Slice 221/343, Image size 512x512, CT scan slice 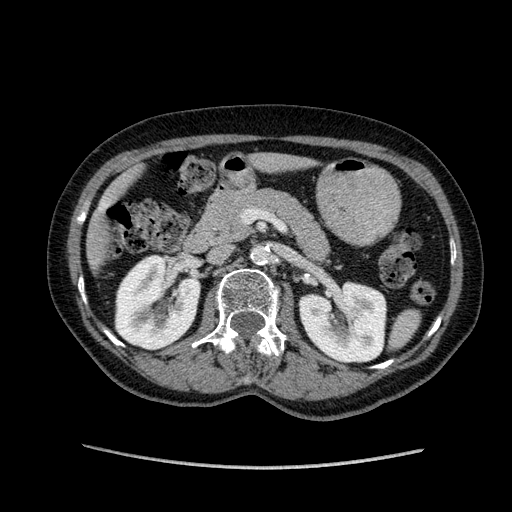
2 liver regions appear at bbox(84, 183, 124, 264); bbox(251, 152, 308, 171). 2 kidney regions appear at bbox(300, 280, 385, 361); bbox(116, 257, 199, 348).